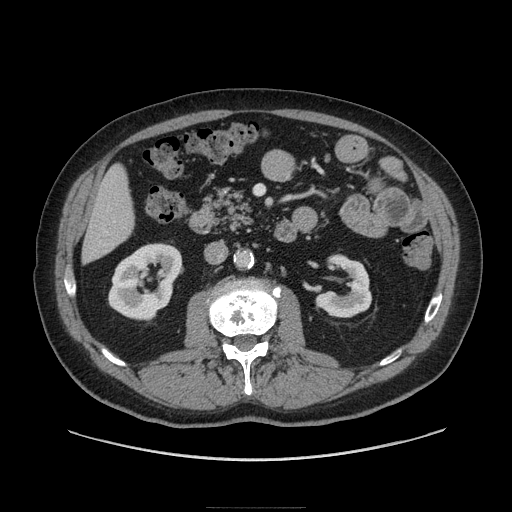

CT
Pancreas at (x1=213, y1=187, x2=254, y2=233).